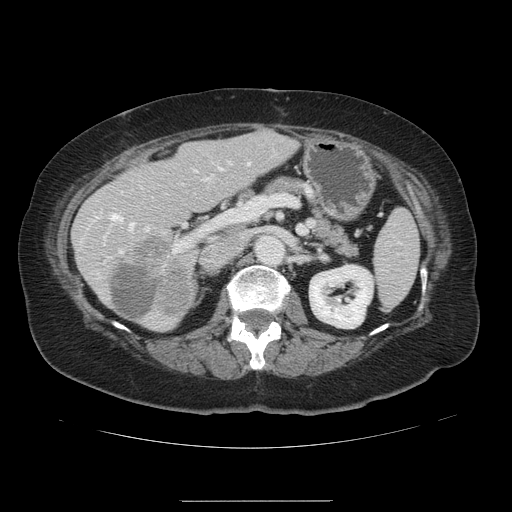
Abdomen | CT scan slice
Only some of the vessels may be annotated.
Hepatic vessel at rect(91, 215, 101, 220); rect(238, 201, 246, 203); rect(218, 167, 221, 169); rect(222, 202, 224, 204); rect(145, 227, 147, 230); rect(247, 162, 248, 164); rect(129, 222, 133, 229); rect(191, 242, 193, 245); rect(205, 175, 212, 179); rect(118, 249, 122, 251); rect(111, 214, 122, 221); rect(227, 161, 230, 163); rect(172, 243, 183, 252).
Liver tumor at rect(109, 238, 193, 321).